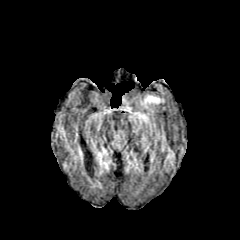
FLAIR MR.
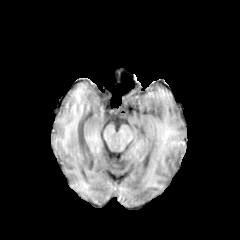
T1-weighted magnetic resonance of the same slice.
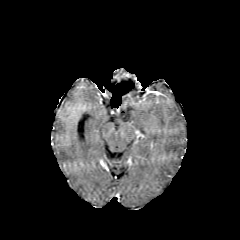
Post-contrast T1-weighted MR image of the same slice.
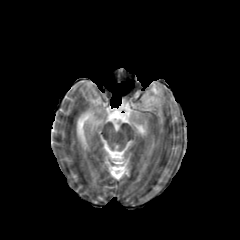
T2-weighted MR of the same slice.
Brain | Image size 240x240
{
  "edema": [
    "[x1=145, y1=96, x2=158, y2=102]"
  ]
}